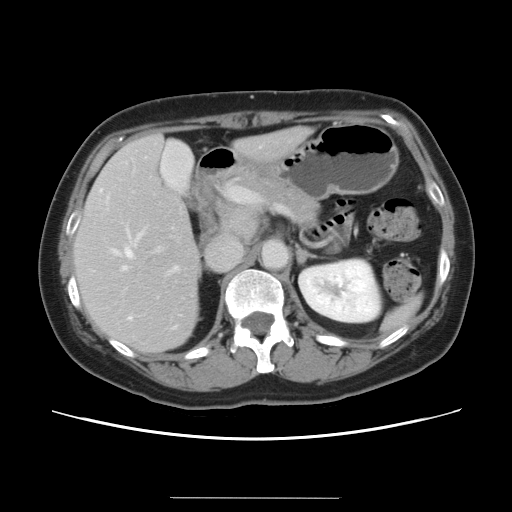

Image size 512x512, CT image, Liver
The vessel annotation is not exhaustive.
10 hepatic vessel regions are bounded by x1=123, y1=248, x2=131, y2=257; x1=122, y1=267, x2=126, y2=270; x1=128, y1=316, x2=131, y2=319; x1=111, y1=250, x2=118, y2=255; x1=106, y1=197, x2=108, y2=201; x1=155, y1=248, x2=160, y2=251; x1=126, y1=228, x2=130, y2=238; x1=172, y1=327, x2=175, y2=329; x1=132, y1=232, x2=142, y2=246; x1=169, y1=267, x2=178, y2=272. The liver tumor lies within x1=227, y1=212, x2=255, y2=237.